FLAIR magnetic resonance.
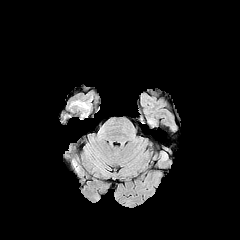
T1-weighted MR.
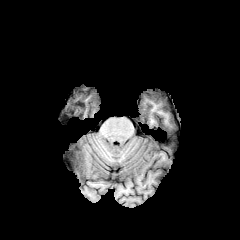
Post-contrast T1-weighted MR image.
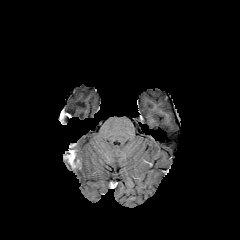
T2-weighted MR image.
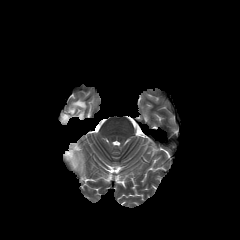
Head.
edema: <bbox>71, 99, 90, 116</bbox> | enhancing tumor: <bbox>65, 144, 80, 169</bbox>